CT slice. 512x512 px.
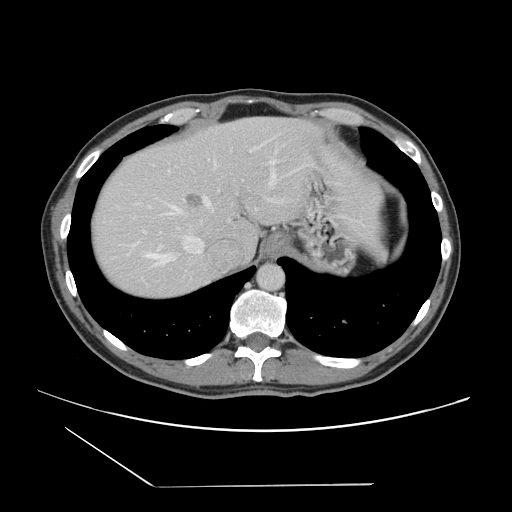

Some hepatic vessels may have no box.
{"partial": true, "liver_tumor": ["[187, 193, 203, 212]"], "hepatic_vessel": {"n_total": 29, "boxes": ["[164, 203, 179, 214]", "[271, 170, 275, 181]", "[209, 159, 217, 166]", "[341, 215, 362, 224]", "[132, 244, 135, 246]", "[294, 169, 298, 170]", "[203, 197, 210, 206]", "[160, 245, 162, 248]", "[268, 198, 278, 202]", "[227, 219, 229, 221]", "[182, 236, 188, 241]", "[266, 139, 271, 142]", "[210, 208, 213, 210]", "[195, 244, 203, 252]", "[268, 158, 277, 166]"]}}